CT scan slice. Abdomen. Slice 41/45. Image width 490 mm. 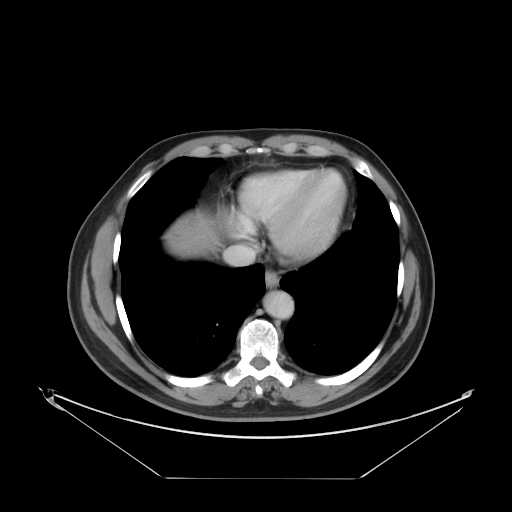
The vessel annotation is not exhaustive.
Findings:
• hepatic vessel: bbox=[229, 253, 251, 263]